Image size 240x240 | Slice 61 of 155
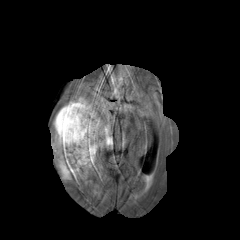
FLAIR MR.
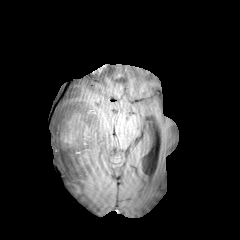
Same slice, T1-weighted MR image.
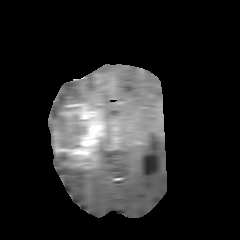
Post-contrast T1-weighted MRI.
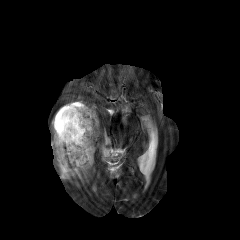
Same slice, T2-weighted MR image.
Edema = (105, 116, 112, 148), (51, 95, 97, 132), (54, 154, 88, 184).
Non-enhancing tumor core = (52, 107, 69, 132), (56, 153, 73, 167).
Enhancing tumor = (53, 102, 107, 168).